Computed tomography, Slice 46 of 88

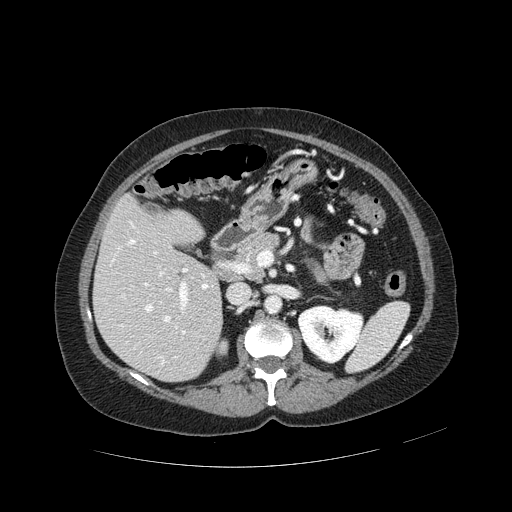 <segmentation>
  <pancreas>bbox(238, 233, 279, 279)</pancreas>
  <pancreatic_tumor>bbox(264, 235, 276, 247)</pancreatic_tumor>
</segmentation>